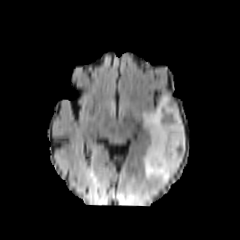
FLAIR MR image.
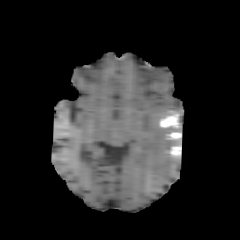
T1-weighted MR image.
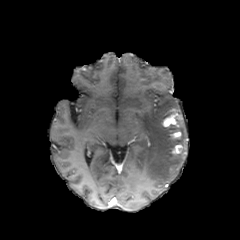
Post-contrast T1-weighted MR of the same slice.
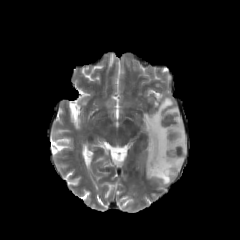
T2-weighted MR.
Edema: box=[142, 94, 186, 184].
Enhancing tumor: box=[172, 144, 182, 154]; box=[170, 131, 180, 139]; box=[162, 111, 179, 127].